CT slice, Field of view 344x344 mm, Image size 512x512 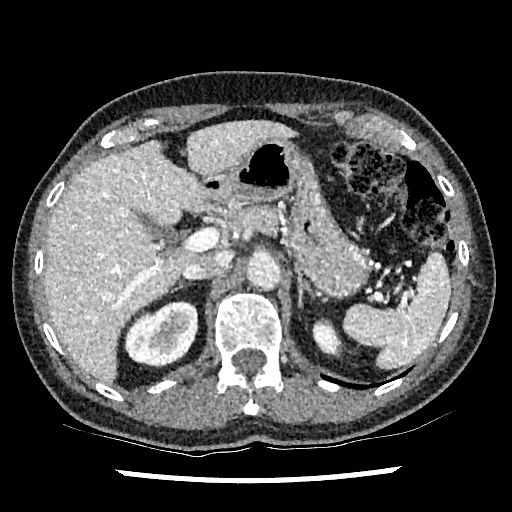 <segmentation>
  <kidney>x1=126, y1=303, x2=196, y2=364; x1=315, y1=325, x2=337, y2=352</kidney>
  <liver>x1=45, y1=121, x2=296, y2=381</liver>
</segmentation>